240x240. Head.
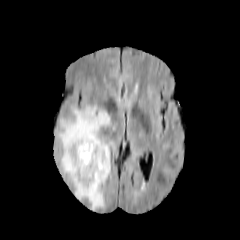
FLAIR MR.
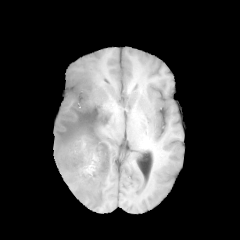
T1-weighted magnetic resonance of the same slice.
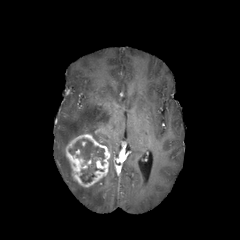
Post-contrast T1-weighted MR of the same slice.
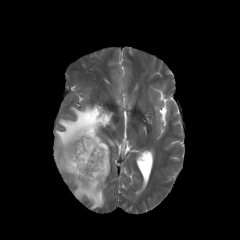
T2-weighted MR image.
The edema is at x1=55, y1=104, x2=113, y2=208. 2 non-enhancing tumor core regions are bounded by x1=80, y1=162, x2=104, y2=183; x1=69, y1=139, x2=104, y2=160. The enhancing tumor appears at x1=65, y1=134, x2=110, y2=187.